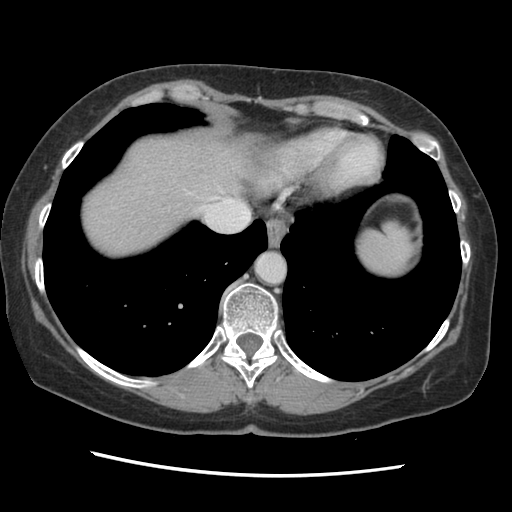
512x512 | CT | Liver

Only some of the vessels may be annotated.
3 hepatic vessel regions are located at box(218, 187, 221, 191); box(202, 205, 211, 212); box(223, 198, 231, 201).